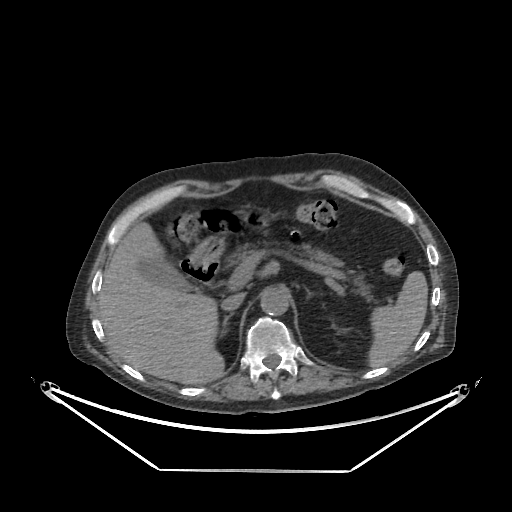

512x512; CT scan slice; Liver

Liver: bounding box l=93, t=223, r=223, b=384.